Image size 512x512, CT slice, Lower abdomen

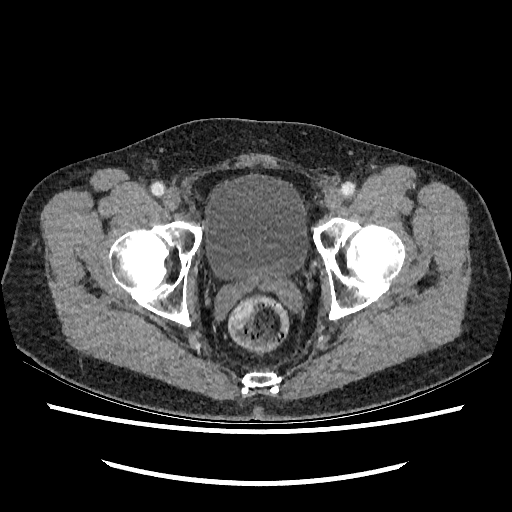

{
  "urinary_bladder": [
    "region(202, 173, 307, 280)"
  ]
}